240x240 px; Slice 90/155
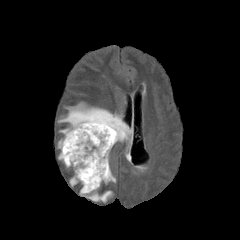
FLAIR MR.
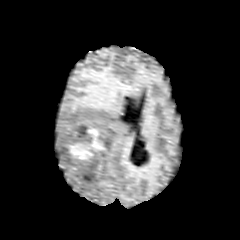
Same slice, T1-weighted MRI.
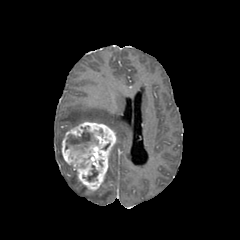
Post-contrast T1-weighted magnetic resonance.
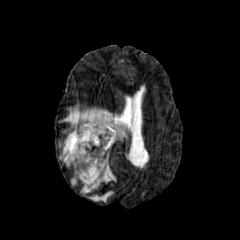
T2-weighted magnetic resonance of the same slice.
The enhancing tumor is at {"x1": 60, "y1": 120, "x2": 117, "y2": 193}. 5 edema regions are bounded by {"x1": 80, "y1": 185, "x2": 86, "y2": 196}, {"x1": 104, "y1": 167, "x2": 115, "y2": 183}, {"x1": 58, "y1": 103, "x2": 132, "y2": 141}, {"x1": 88, "y1": 191, "x2": 112, "y2": 202}, {"x1": 70, "y1": 175, "x2": 78, "y2": 186}. 2 non-enhancing tumor core regions appear at {"x1": 67, "y1": 132, "x2": 90, "y2": 144}, {"x1": 88, "y1": 170, "x2": 97, "y2": 180}.